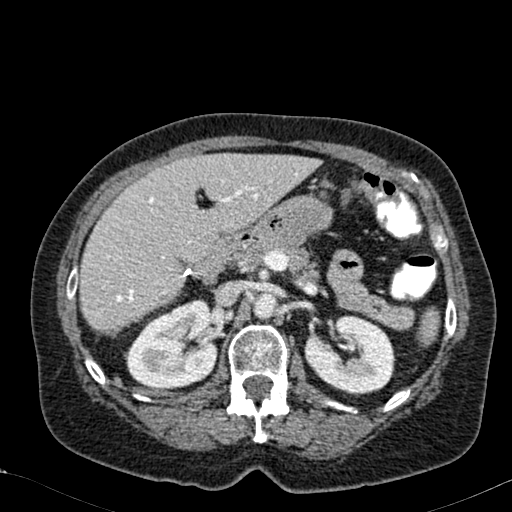 Liver. CT scan slice.
Kidney — x1=127, y1=300, x2=216, y2=389; x1=305, y1=317, x2=393, y2=393.
Liver — x1=79, y1=154, x2=319, y2=331.